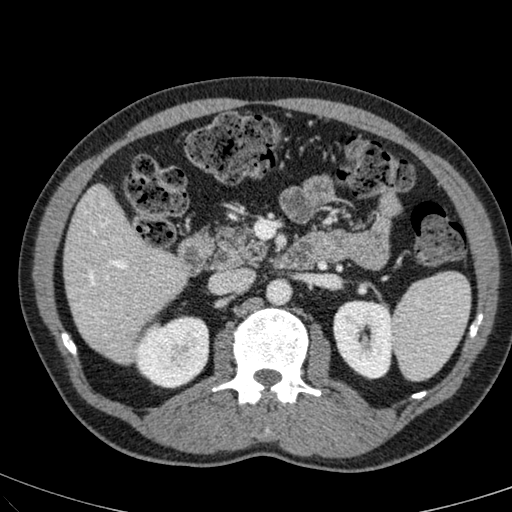 Liver, 512x512, CT scan slice
The liver is at bbox(64, 186, 187, 362). 2 kidney regions are located at bbox(334, 302, 391, 376); bbox(138, 318, 207, 385).